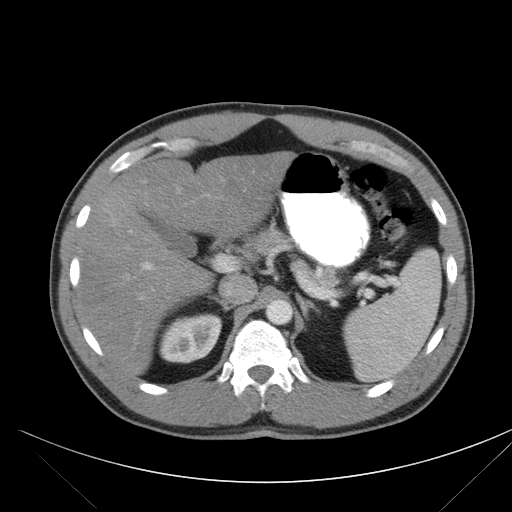
Image size 512x512; CT
Pancreas — box(242, 227, 291, 257).